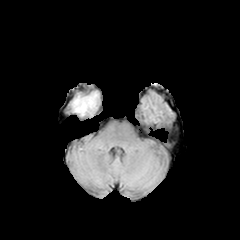
FLAIR magnetic resonance.
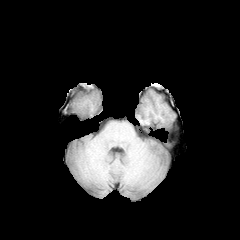
T1-weighted MR image.
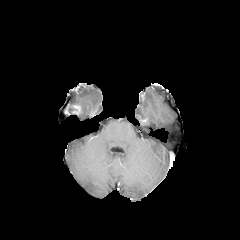
Same slice, post-contrast T1-weighted MRI.
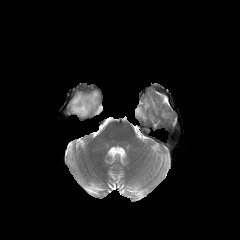
T2-weighted magnetic resonance.
Brain
<segmentation>
  <enhancing_tumor>bbox(71, 105, 81, 114)</enhancing_tumor>
  <edema>bbox(71, 91, 98, 116)</edema>
</segmentation>